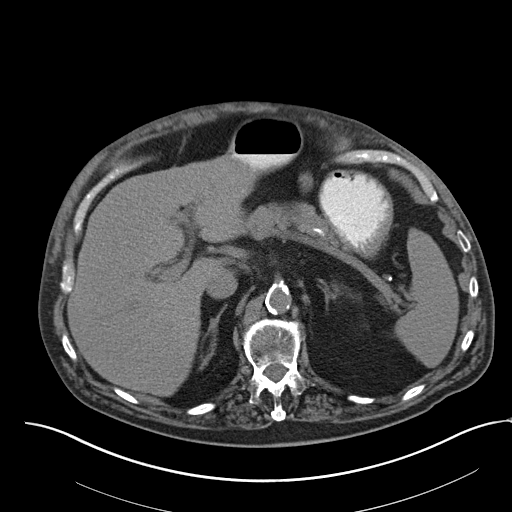

CT image, 512x512

The spleen is bounded by rect(396, 231, 457, 364).